Field of view 404x404 mm; Abdomen; Slice index 519; CT image 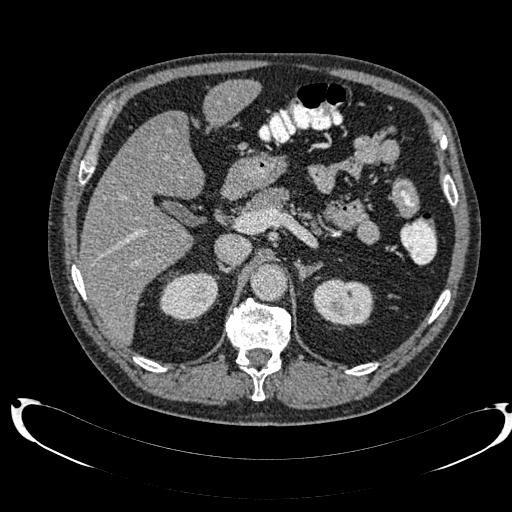 Hepatic lesion = 149,112,185,141.
Kidney = 313,279,372,325; 160,272,217,319.
Liver = 80,116,202,344; 205,80,259,127.